Abdomen; CT scan slice 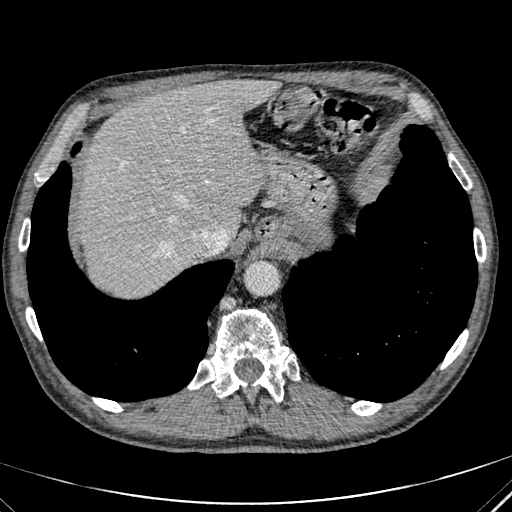 Segmented structures:
* liver: [81, 80, 279, 296]